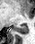

Hippocampus. 35x44 px. MR image. Posterior hippocampus = (x1=11, y1=25, x2=27, y2=33).